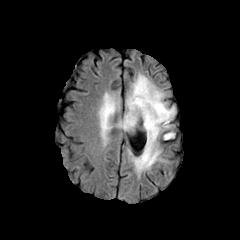
FLAIR magnetic resonance.
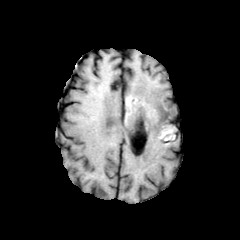
T1-weighted MR image.
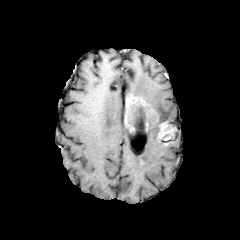
Post-contrast T1-weighted MRI.
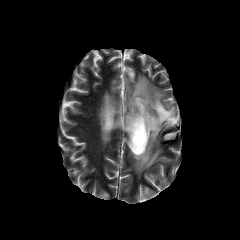
T2-weighted MR of the same slice.
Head
<segmentation>
  <enhancing_tumor>[x1=124, y1=95, x2=141, y2=124]</enhancing_tumor>
  <non-enhancing_tumor_core>[x1=160, y1=109, x2=169, y2=117], [x1=124, y1=100, x2=155, y2=134], [x1=159, y1=128, x2=171, y2=140]</non-enhancing_tumor_core>
  <edema>[x1=117, y1=113, x2=129, y2=131], [x1=99, y1=96, x2=119, y2=139], [x1=126, y1=74, x2=176, y2=175]</edema>
</segmentation>